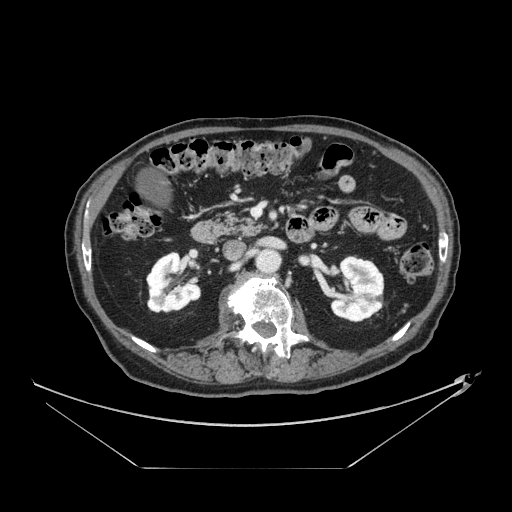
CT, 512x512 px
Segmented structures:
- pancreas: x1=213 y1=213 x2=263 y2=236